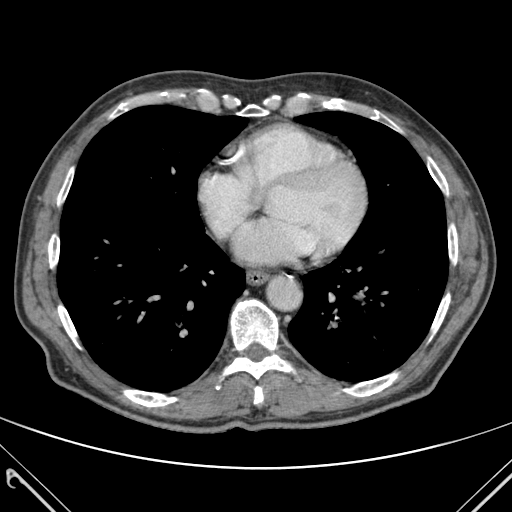 CT slice
lung: bbox=[288, 112, 448, 380]; bbox=[57, 105, 247, 391] | bone: bbox=[231, 300, 277, 350]; bbox=[124, 390, 176, 406]; bbox=[223, 354, 292, 378]; bbox=[58, 301, 79, 348]; bbox=[48, 227, 59, 270]; bbox=[110, 102, 129, 117]; bbox=[428, 157, 447, 194]; bbox=[343, 373, 397, 396]; bbox=[236, 104, 268, 115]; bbox=[57, 168, 73, 209]; bbox=[323, 99, 396, 126]; bbox=[254, 386, 263, 403]; bbox=[448, 225, 457, 263]; bbox=[432, 294, 449, 334]